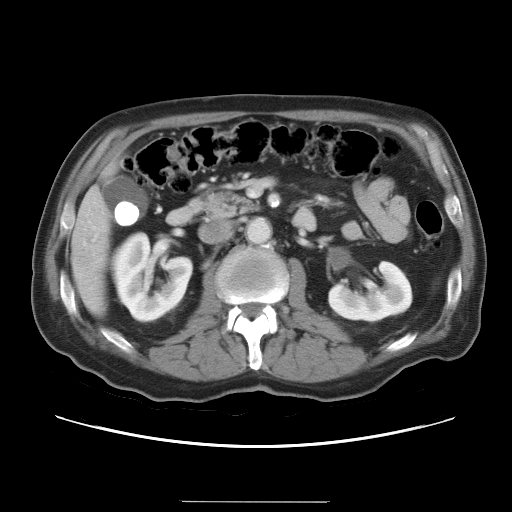
Computed tomography, 512x512

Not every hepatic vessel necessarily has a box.
hepatic vessel: 93:227:100:230